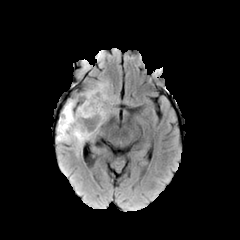
FLAIR MRI.
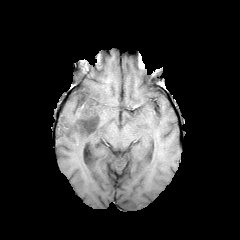
T1-weighted MRI.
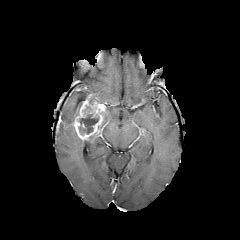
Post-contrast T1-weighted MR of the same slice.
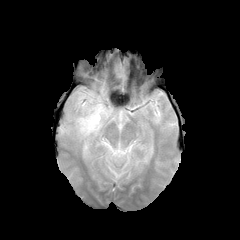
T2-weighted MR image.
Brain
Non-enhancing tumor core — (left=79, top=114, right=98, bottom=133), (left=89, top=112, right=106, bottom=139).
Edema — (left=57, top=79, right=113, bottom=155).
Enhancing tumor — (left=73, top=94, right=106, bottom=140).